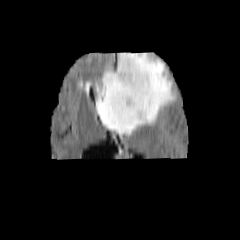
FLAIR magnetic resonance.
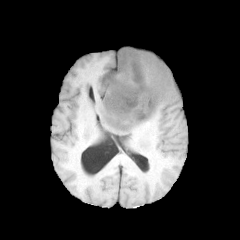
Same slice, T1-weighted MR image.
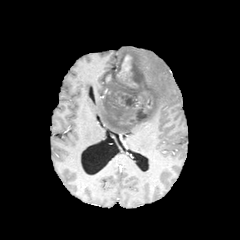
Post-contrast T1-weighted MR of the same slice.
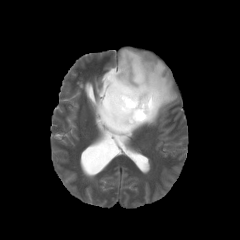
T2-weighted MR image.
Brain; 240x240 px
- enhancing tumor: box=[117, 55, 131, 80]
- non-enhancing tumor core: box=[101, 54, 154, 126]
- edema: box=[94, 47, 179, 135]; box=[104, 65, 115, 74]